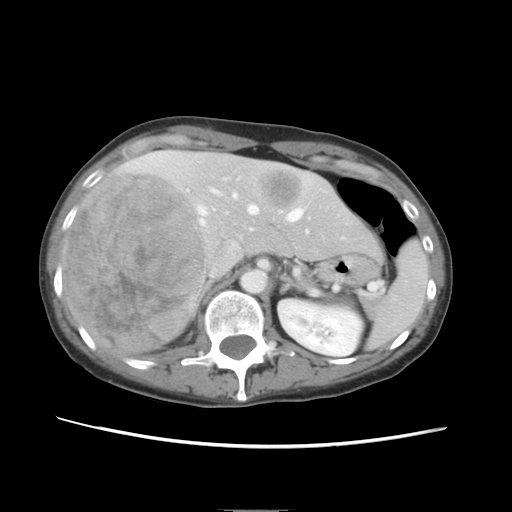 CT slice
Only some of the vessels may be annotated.
<segmentation>
  <hepatic_vessel>(249, 205, 257, 213), (200, 219, 204, 223), (198, 206, 205, 214), (288, 208, 301, 220), (306, 230, 307, 231), (233, 193, 236, 197), (212, 189, 217, 192)</hepatic_vessel>
  <liver_tumor>(63, 174, 206, 355), (256, 168, 302, 208)</liver_tumor>
</segmentation>